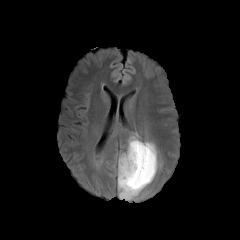
FLAIR MRI.
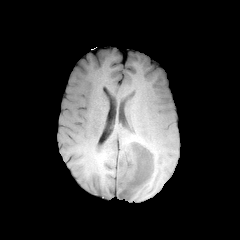
Same slice, T1-weighted MR.
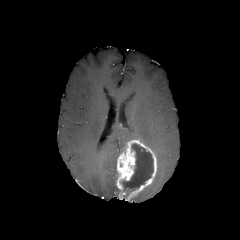
Same slice, post-contrast T1-weighted MR.
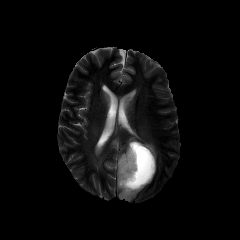
T2-weighted magnetic resonance of the same slice.
Image size 240x240; Brain
Edema: bounding box l=119, t=131, r=159, b=168.
Non-enhancing tumor core: bounding box l=123, t=144, r=153, b=190.
Enhancing tumor: bounding box l=117, t=140, r=156, b=201.